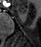

MR image.
Anterior hippocampus: <box>17,6,26,13</box>.